Brain, Slice 89 of 155
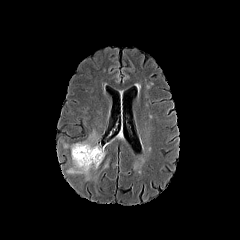
FLAIR MR image.
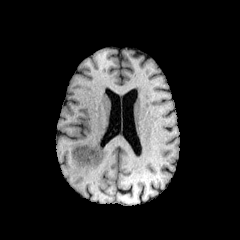
T1-weighted MR.
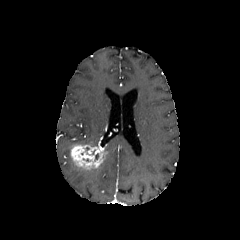
Post-contrast T1-weighted MR.
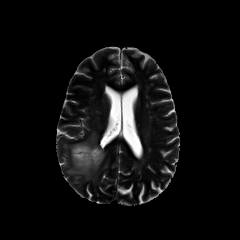
T2-weighted MRI.
{"edema": [{"x1": 76, "y1": 131, "x2": 97, "y2": 146}, {"x1": 66, "y1": 158, "x2": 98, "y2": 180}], "enhancing_tumor": [{"x1": 70, "y1": 138, "x2": 106, "y2": 170}]}